Slice 17 of 33. 35x49. Magnetic resonance. 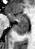
Posterior hippocampus: x1=14, y1=22, x2=28, y2=35.
Anterior hippocampus: x1=7, y1=13, x2=28, y2=21.